Head
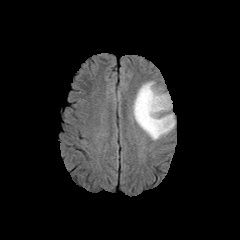
FLAIR magnetic resonance.
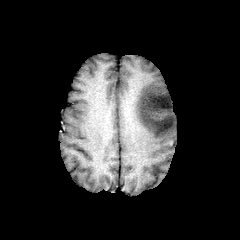
T1-weighted MR image.
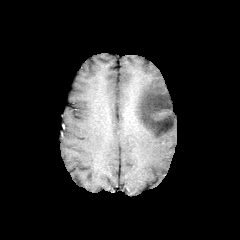
Post-contrast T1-weighted MR image.
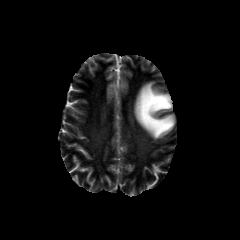
T2-weighted MR.
Findings:
• edema: bbox=[132, 81, 175, 141]